FLAIR magnetic resonance.
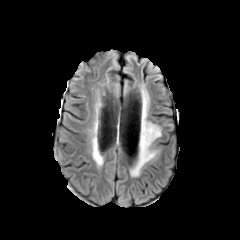
T1-weighted MRI.
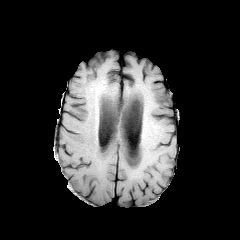
Post-contrast T1-weighted MR image.
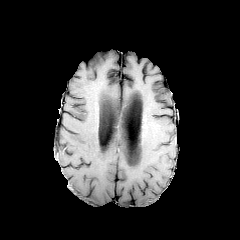
T2-weighted MR image.
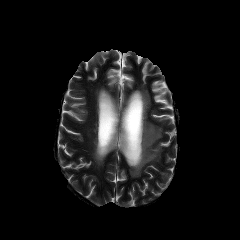
Head. 240x240 px.
{"edema": ["x1=131 y1=88 x2=161 y2=175"]}